FLAIR MR image.
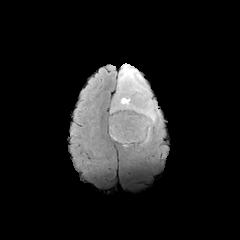
T1-weighted MRI.
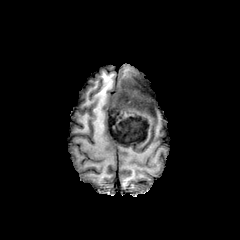
Post-contrast T1-weighted MR.
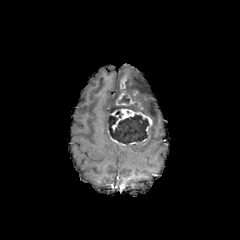
T2-weighted MR.
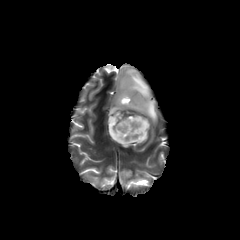
Head
<segmentation>
  <non-enhancing_tumor_core>{"x1": 109, "y1": 78, "x2": 152, "y2": 146}</non-enhancing_tumor_core>
  <edema>{"x1": 117, "y1": 63, "x2": 156, "y2": 124}</edema>
  <enhancing_tumor>{"x1": 116, "y1": 91, "x2": 127, "y2": 105}, {"x1": 112, "y1": 109, "x2": 152, "y2": 134}, {"x1": 120, "y1": 78, "x2": 126, "y2": 89}</enhancing_tumor>
</segmentation>